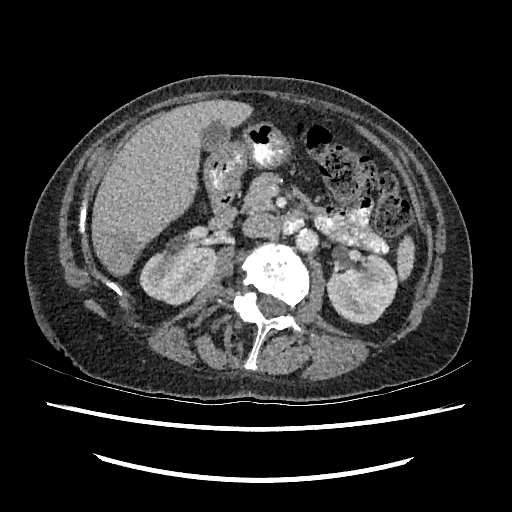 Liver; 512x512 px; CT image
Kidney: bounding box box=[327, 255, 397, 323]; box=[141, 246, 216, 304].
Liver: bounding box box=[92, 100, 252, 275].
Liver lesion: bounding box box=[111, 231, 139, 258].